Slice 370 of 455. CT scan slice. Liver.
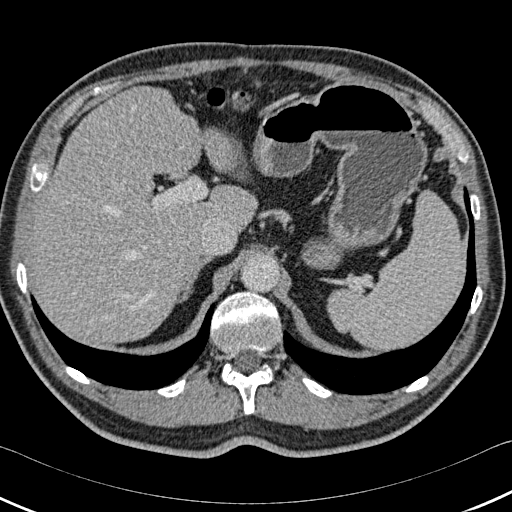
2 lung regions appear at [31,295,217,390], [283,187,476,394]. 11 bone regions are located at [302,378,331,397], [458,151,468,162], [211,292,280,351], [30,164,47,191], [470,286,482,313], [222,364,272,414], [406,376,428,392], [66,367,89,383], [157,380,185,397], [470,195,479,219], [17,263,26,292]. The liver is bounded by [34,86,254,343].